512x512 px, Abdomen, CT scan slice 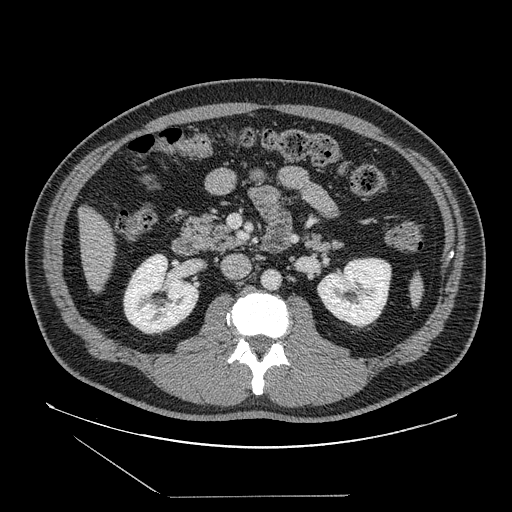

pancreas:
  - [181,214,235,253]
  - [300,232,345,252]